Cardiac | Image size 320x320 | Magnetic resonance 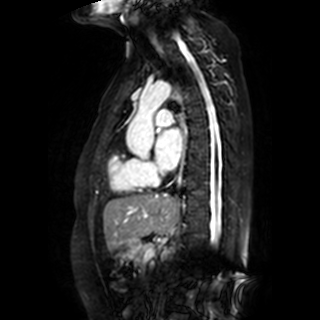

<segmentation>
  <left_atrium>155, 128, 182, 169</left_atrium>
</segmentation>